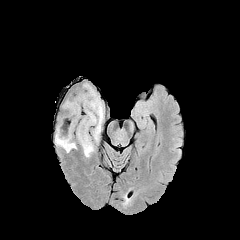
FLAIR MRI.
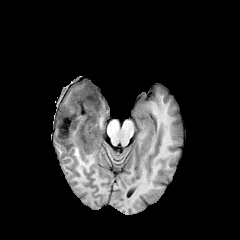
T1-weighted MRI.
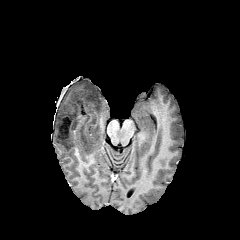
Post-contrast T1-weighted MRI.
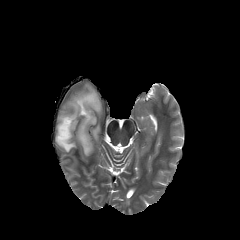
T2-weighted MR.
<segmentation>
  <edema>55 83 104 157</edema>
  <non-enhancing_tumor_core>58 90 99 139</non-enhancing_tumor_core>
</segmentation>